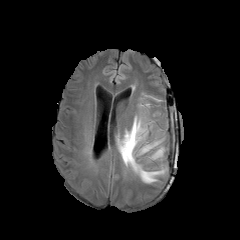
FLAIR MR.
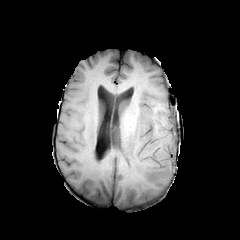
T1-weighted MR image.
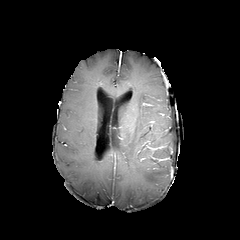
Post-contrast T1-weighted MR.
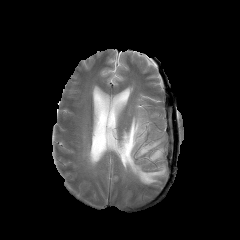
T2-weighted MR.
Head. 240x240 px.
Edema: <box>109,94,167,184</box>.